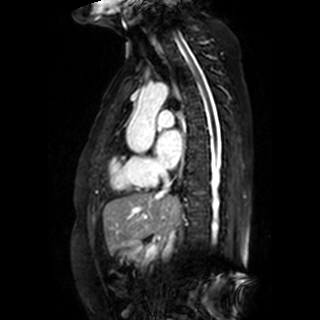

320x320; MRI; Cardiac
Left atrium: bounding box [155,130,182,168].